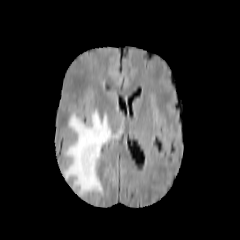
FLAIR MRI.
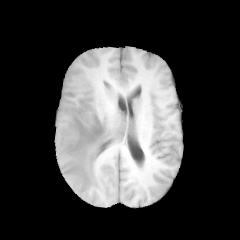
Same slice, T1-weighted MRI.
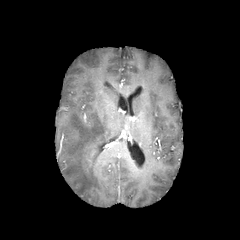
Post-contrast T1-weighted MR image.
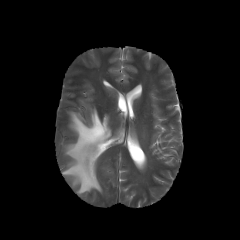
Same slice, T2-weighted MRI.
Brain
edema: <bbox>63, 108, 112, 194</bbox>